CT image. Abdomen. 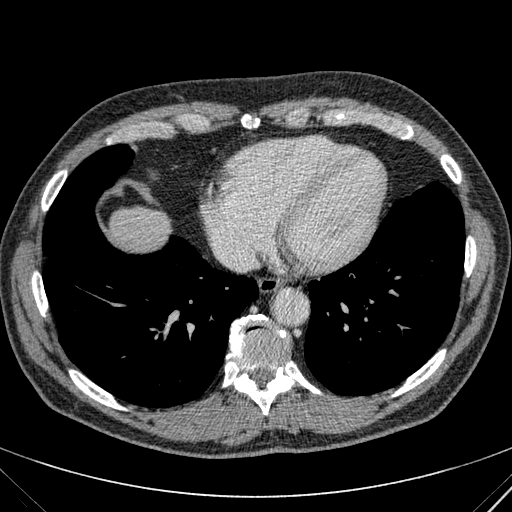

The liver appears at (109, 209, 168, 250).